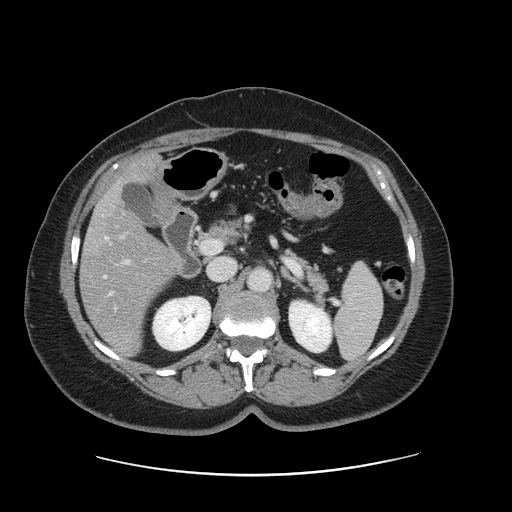

CT slice, 512x512, Abdomen

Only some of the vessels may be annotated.
Hepatic vessel = 109 292 112 295, 121 235 124 237, 104 276 106 277, 124 260 129 264, 105 237 108 240.